Brain
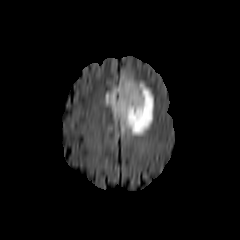
FLAIR magnetic resonance.
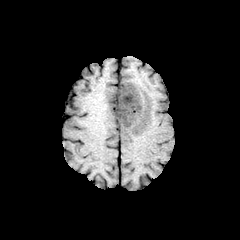
Same slice, T1-weighted MRI.
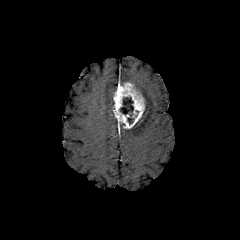
Same slice, post-contrast T1-weighted MRI.
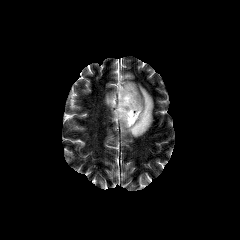
T2-weighted magnetic resonance.
Annotated regions:
- enhancing tumor: 111, 80, 144, 128
- edema: 120, 71, 154, 136; 105, 88, 115, 112
- non-enhancing tumor core: 120, 97, 134, 124